Medial temporal lobe; Field of view 33x48 mm; MR

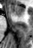

The anterior hippocampus is at (x1=9, y1=5, x2=23, y2=15).